FLAIR magnetic resonance.
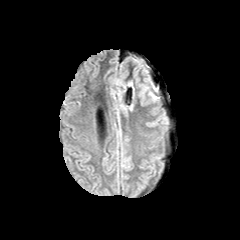
T1-weighted MRI.
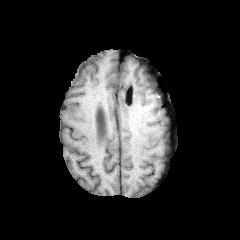
Post-contrast T1-weighted magnetic resonance.
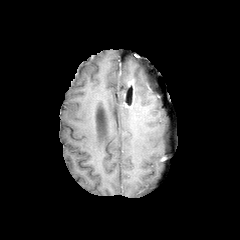
T2-weighted MRI.
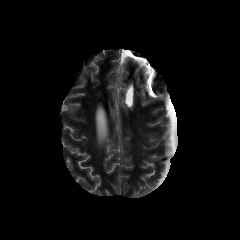
Head
edema:
  - <box>139,78,152,99</box>